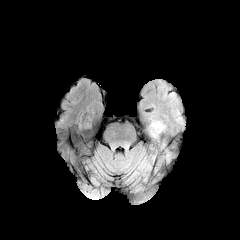
FLAIR magnetic resonance.
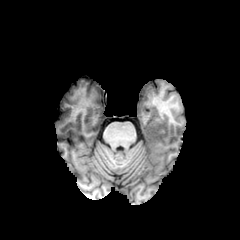
T1-weighted MR image.
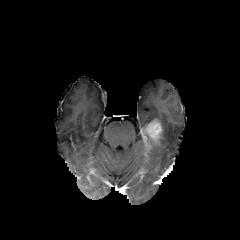
Post-contrast T1-weighted MR image.
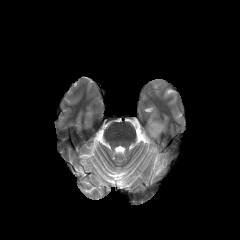
Same slice, T2-weighted MR.
Head. 240x240.
Enhancing tumor: x1=144 y1=119 x2=162 y2=143.